CT slice.

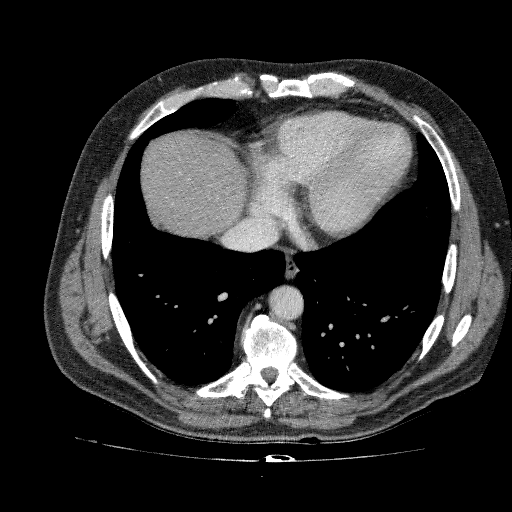 liver:
  - [x1=140, y1=131, x2=249, y2=237]